CT image | 512x512 | Slice 23 of 45

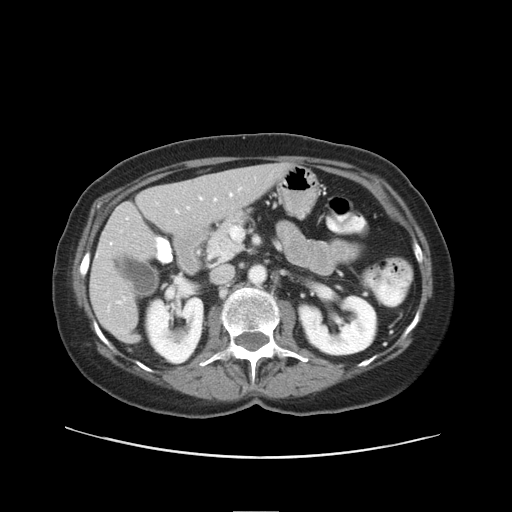

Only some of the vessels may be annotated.
Hepatic vessel: bounding box (176, 211, 178, 213), (200, 198, 201, 199), (230, 194, 232, 196), (214, 199, 216, 201), (118, 298, 125, 304), (239, 189, 240, 190), (187, 207, 189, 209).